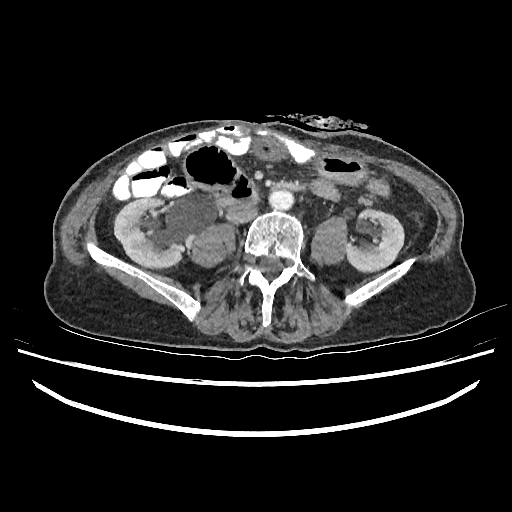

Abdomen. CT image.

Kidney at l=346, t=210, r=403, b=270; l=186, t=235, r=193, b=247; l=114, t=198, r=184, b=267.